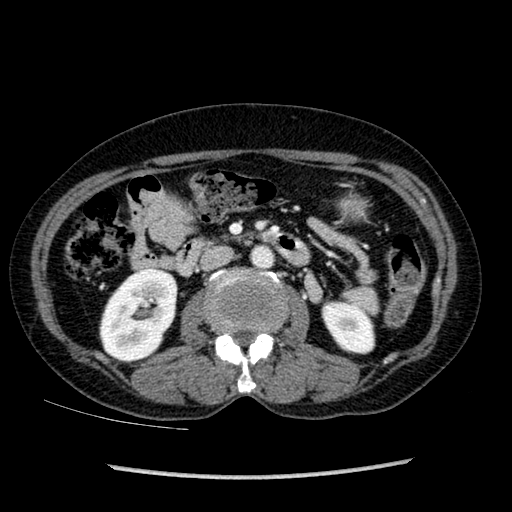

Abdomen, CT slice, 512x512 px
kidney:
  - box(324, 304, 372, 351)
  - box(101, 269, 176, 360)